FLAIR MR.
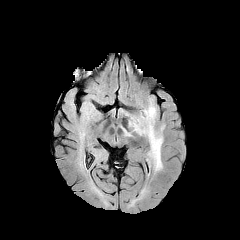
T1-weighted MR.
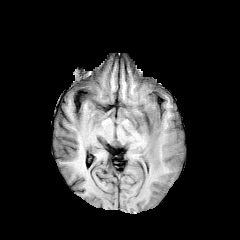
Post-contrast T1-weighted MR image.
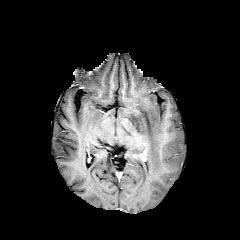
T2-weighted magnetic resonance.
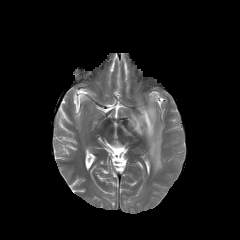
The edema appears at 129 96 164 171.